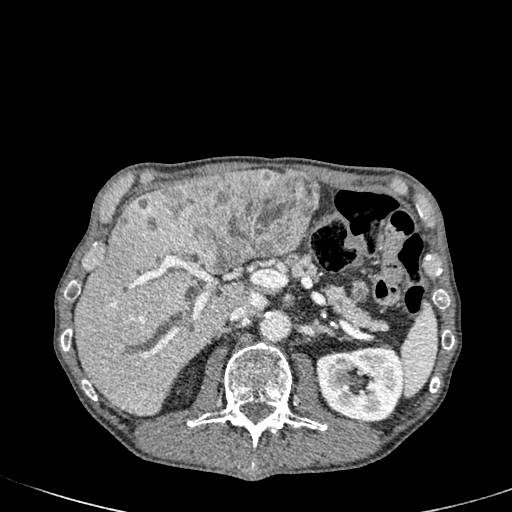

CT slice
Kidney = bbox(318, 348, 406, 420).
Hepatic lesion = bbox(139, 199, 147, 208); bbox(149, 219, 155, 230); bbox(164, 169, 319, 272).
Liver = bbox(74, 189, 245, 415); bbox(249, 256, 274, 259).